FLAIR MR image.
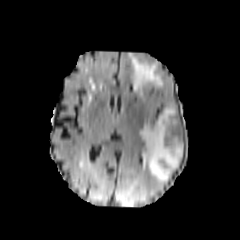
T1-weighted MR.
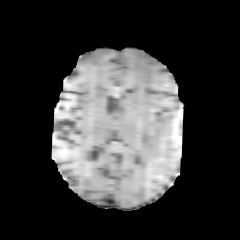
Post-contrast T1-weighted MR.
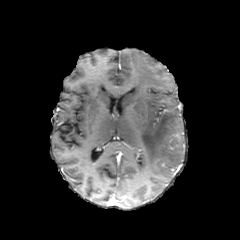
T2-weighted MR image.
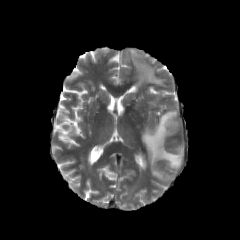
Brain
{
  "edema": [
    "<bbox>139, 105, 183, 178</bbox>",
    "<bbox>128, 53, 164, 94</bbox>"
  ]
}